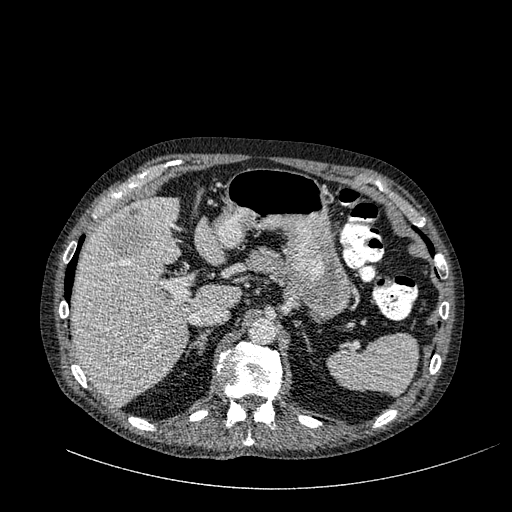

512x512, CT scan slice
liver:
  - bbox=[196, 216, 224, 265]
  - bbox=[72, 198, 240, 404]
hepatic_lesion:
  - bbox=[107, 209, 152, 259]